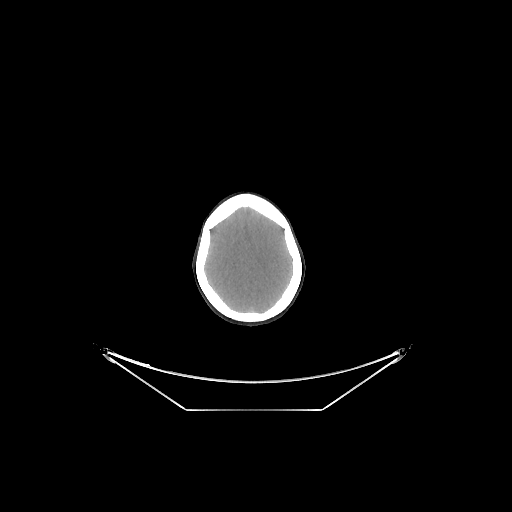
Image size 512x512, CT slice
Annotated regions:
- brain: [x1=204, y1=207, x2=292, y2=313]